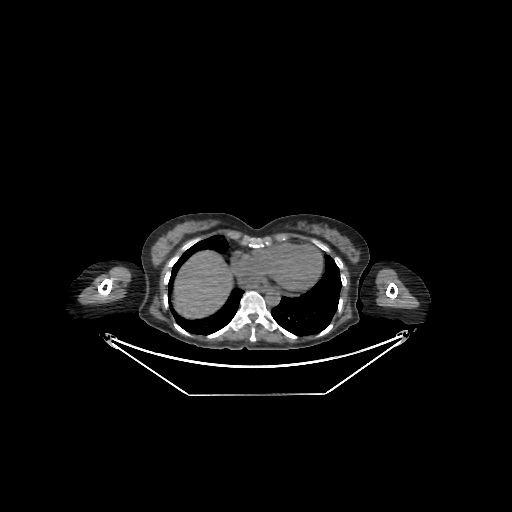

CT slice

Segmented structures:
- liver: region(174, 250, 231, 317)